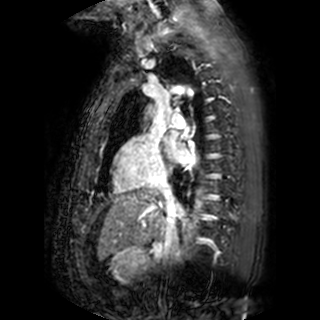
MRI slice
The left atrium lies within 164:130:192:162.